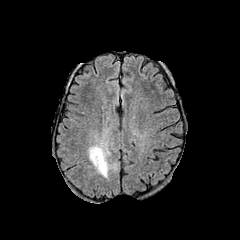
FLAIR MR.
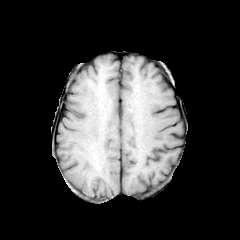
T1-weighted MR of the same slice.
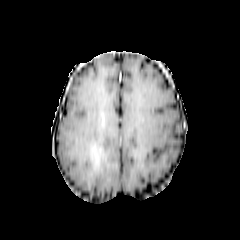
Same slice, post-contrast T1-weighted MR.
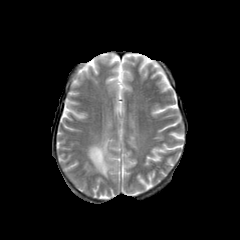
T2-weighted MR image of the same slice.
Edema: 86,127,117,179.
Non-enhancing tumor core: 90,145,105,168.